Computed tomography
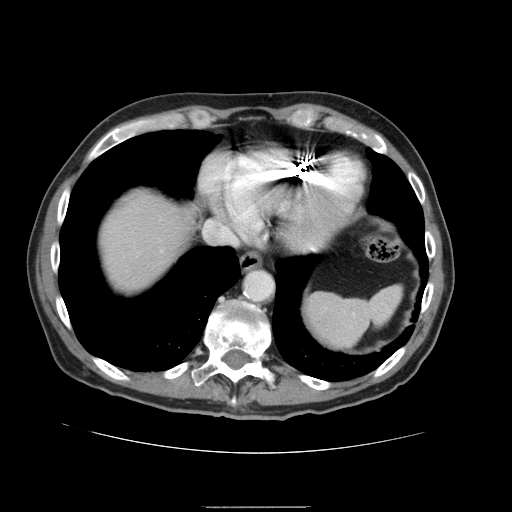 * spleen: bbox=[307, 287, 401, 350]